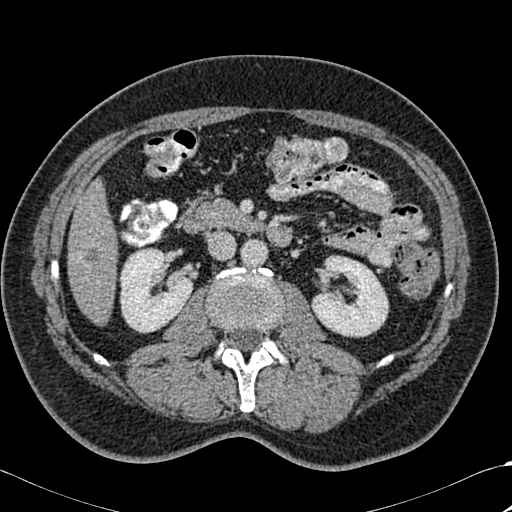
CT, Abdomen, 512x512 px
<segmentation>
  <liver_lesion>bbox=[83, 248, 103, 263]</liver_lesion>
  <bone>bbox=[207, 268, 281, 333]; bbox=[217, 337, 284, 412]</bone>
  <kidney>bbox=[121, 249, 192, 331]; bbox=[312, 256, 387, 335]</kidney>
  <liver>bbox=[68, 180, 116, 323]</liver>
</segmentation>